CT scan slice 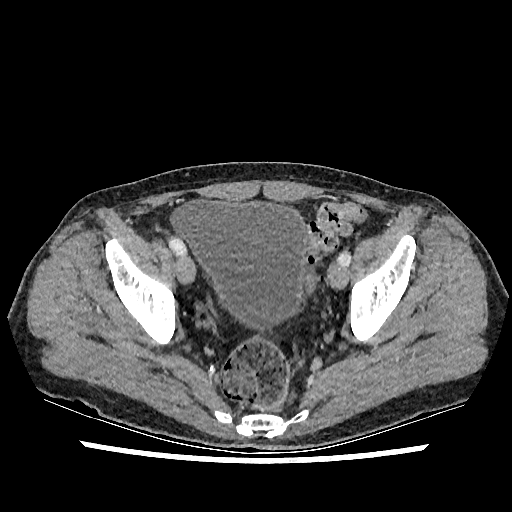

Annotated regions:
• urinary bladder: region(176, 199, 312, 332)